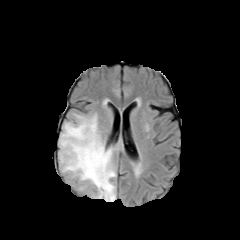
FLAIR magnetic resonance.
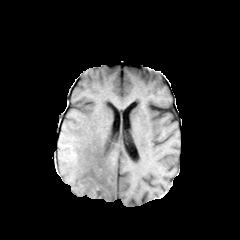
T1-weighted MR.
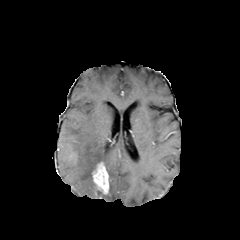
Same slice, post-contrast T1-weighted MR.
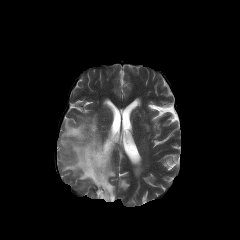
Same slice, T2-weighted MR.
240x240 px
{"enhancing_tumor": ["[92, 162, 109, 194]"], "edema": ["[58, 115, 117, 201]"]}